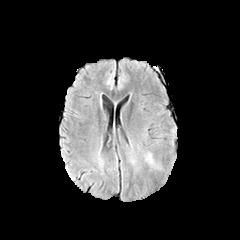
FLAIR MR.
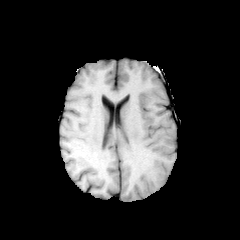
T1-weighted MR image.
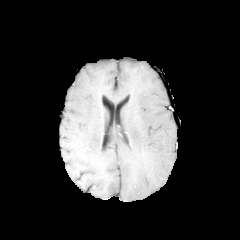
Post-contrast T1-weighted MR.
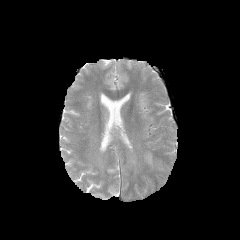
T2-weighted MR of the same slice.
{"edema": ["143,152,161,169"]}